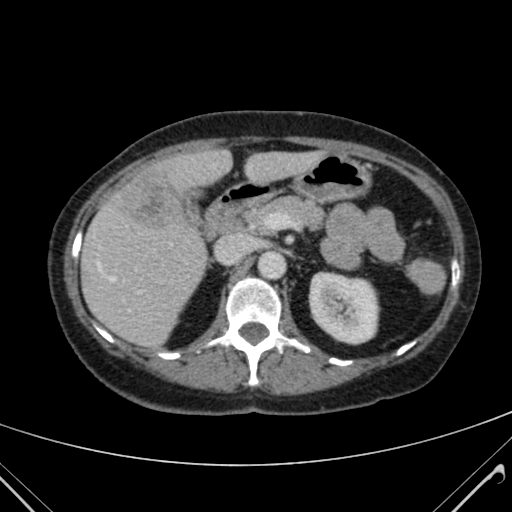

Liver | CT scan slice
2 liver regions are located at (left=246, top=151, right=323, bottom=181), (left=80, top=150, right=229, bottom=346). The kidney lies within (left=310, top=274, right=376, bottom=342). The focal liver lesion lies within (left=116, top=170, right=183, bottom=229).